Field of view 480 mm wide, 5.00 mm slice spacing, CT
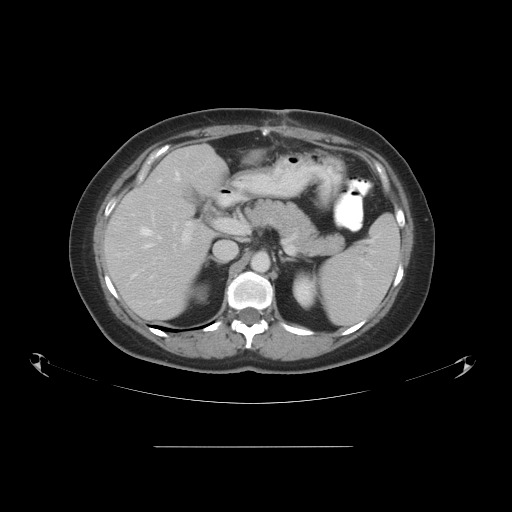
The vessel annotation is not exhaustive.
The top 15 hepatic vessel regions (of 17) appear at x1=116 y1=252 x2=127 y2=255, x1=175 y1=171 x2=180 y2=180, x1=219 y1=220 x2=246 y2=232, x1=182 y1=221 x2=192 y2=247, x1=141 y1=226 x2=152 y2=235, x1=158 y1=179 x2=161 y2=181, x1=150 y1=274 x2=155 y2=278, x1=152 y1=262 x2=154 y2=265, x1=158 y1=235 x2=160 y2=238, x1=173 y1=221 x2=177 y2=229, x1=144 y1=243 x2=153 y2=247, x1=131 y1=269 x2=142 y2=277, x1=151 y1=209 x2=154 y2=223, x1=200 y1=166 x2=204 y2=170, x1=173 y1=244 x2=176 y2=249. The liver tumor is bounded by x1=123 y1=211 x2=130 y2=223.